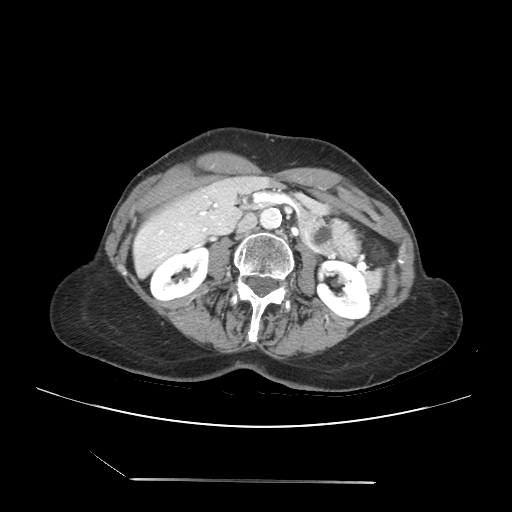

Image size 512x512; CT scan slice

The pancreas appears at box(298, 208, 337, 259). The pancreatic tumor is at box(314, 226, 330, 244).